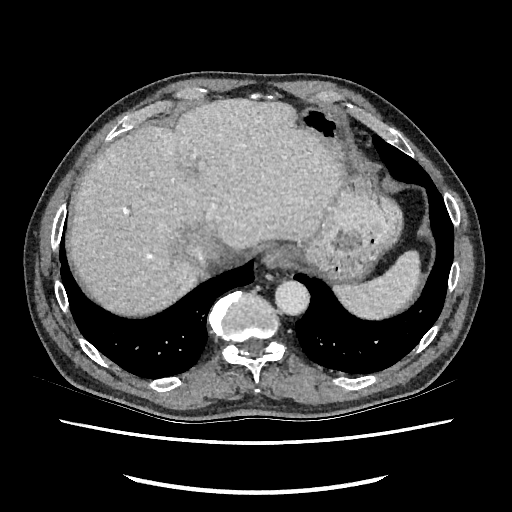

CT. Liver.

The liver appears at x1=71, y1=100, x2=340, y2=313. 2 focal liver lesion regions are located at x1=174, y1=226, x2=207, y2=263; x1=193, y1=166, x2=199, y2=175.